Hippocampus, 33x47 px, Magnetic resonance, Slice index 25
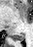 The posterior hippocampus lies within box(13, 34, 24, 40).